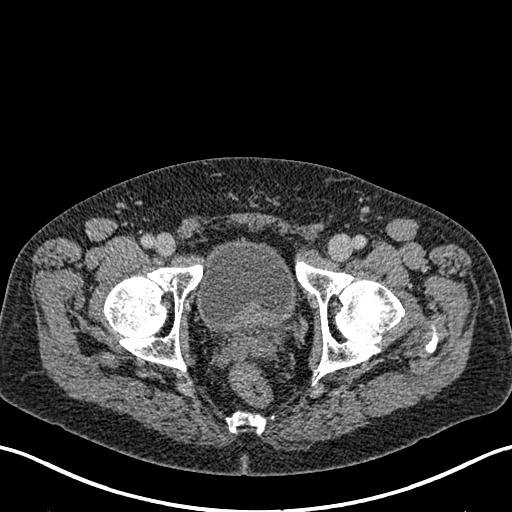

CT slice. Pelvis. 512x512.
Urinary bladder: [x1=196, y1=240, x2=296, y2=328].